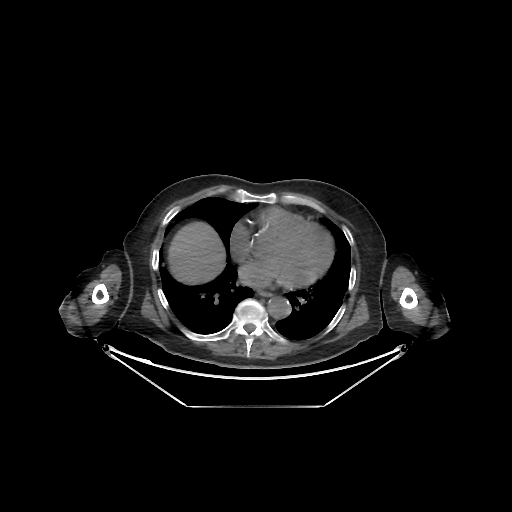
CT scan slice.

9 bone regions are bounded by (184,299,285,355), (152,250,158,269), (327,308,344,331), (399,287,417,309), (349,269,355,289), (92,284,108,305), (239,190,277,202), (158,289,167,308), (163,211,175,224). 2 lung regions are bounded by (275,217,350,340), (159,197,258,334). The liver is at (169,223,223,284).